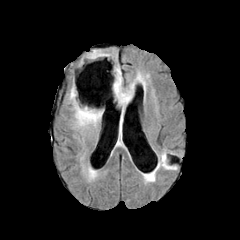
FLAIR MR.
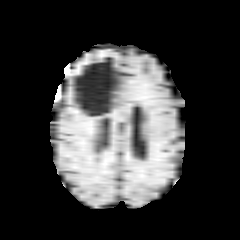
T1-weighted magnetic resonance.
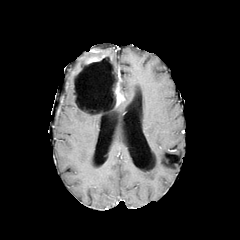
Post-contrast T1-weighted MR of the same slice.
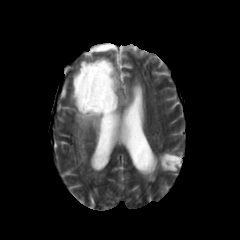
T2-weighted MRI of the same slice.
240x240 px; Brain
4 edema regions are bounded by [x1=117, y1=73, x2=145, y2=122], [x1=160, y1=152, x2=175, y2=170], [x1=118, y1=124, x2=124, y2=145], [x1=69, y1=87, x2=102, y2=135]. 2 non-enhancing tumor core regions are located at [x1=89, y1=50, x2=104, y2=61], [x1=74, y1=70, x2=118, y2=114]. The enhancing tumor appears at [x1=115, y1=67, x2=125, y2=103].